FLAIR MR.
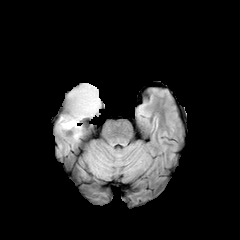
T1-weighted MR image.
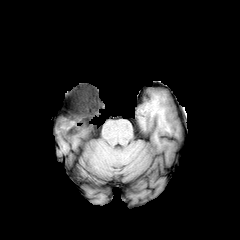
Post-contrast T1-weighted MR image.
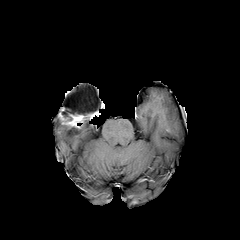
T2-weighted magnetic resonance.
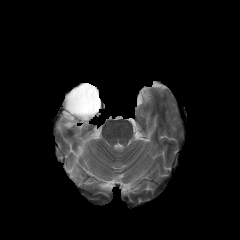
Brain.
Enhancing tumor: x1=61, y1=110, x2=99, y2=128.
Non-enhancing tumor core: x1=62, y1=84, x2=101, y2=117.
Edema: x1=59, y1=122, x2=81, y2=139.